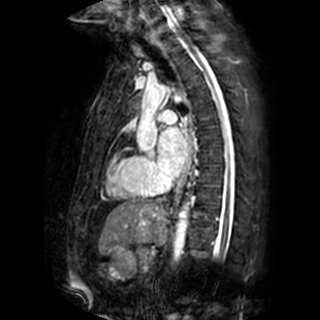
Heart. MR.

left atrium: [158, 126, 186, 176]